Field of view 240 mm wide, 1.00 mm slice spacing; Head; Slice 81 of 155
FLAIR MR image.
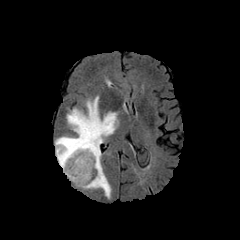
T1-weighted magnetic resonance.
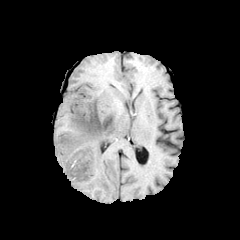
Post-contrast T1-weighted magnetic resonance.
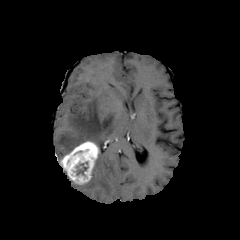
T2-weighted MR.
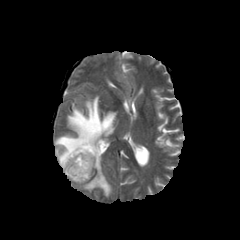
{
  "edema": [
    "box=[55, 96, 118, 164]",
    "box=[81, 151, 112, 198]"
  ],
  "enhancing_tumor": [
    "box=[60, 141, 99, 185]"
  ]
}